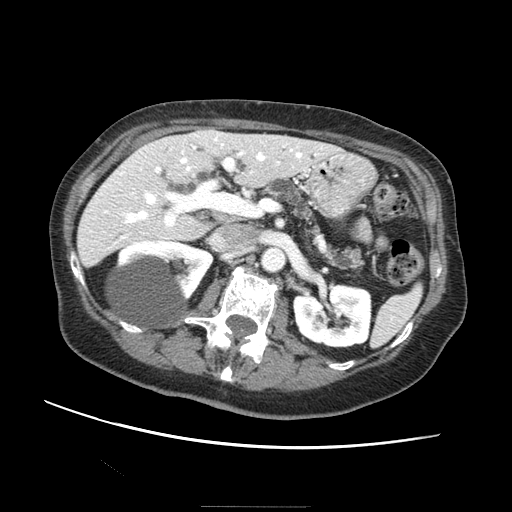
512x512 px, Abdomen, CT
2 pancreas regions appear at 322 248 365 272, 262 180 315 233.